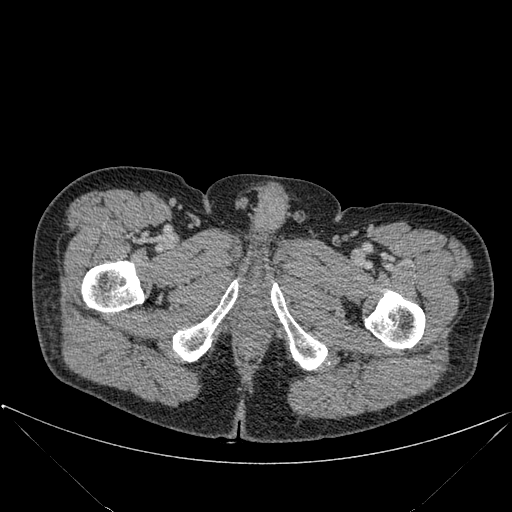
CT scan slice | 512x512 px
<segmentation>
  <bone>(left=81, top=261, right=143, bottom=312), (left=173, top=280, right=238, bottom=361), (left=365, top=290, right=424, bottom=348), (left=271, top=283, right=327, bottom=369)</bone>
</segmentation>